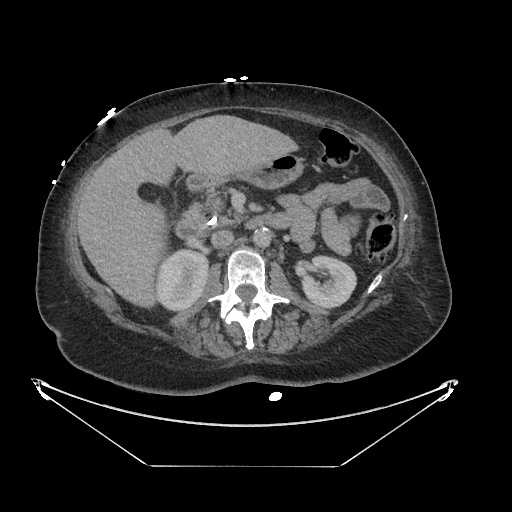
Abdomen; CT slice; 512x512 px
The pancreas is located at [207,193,240,226].